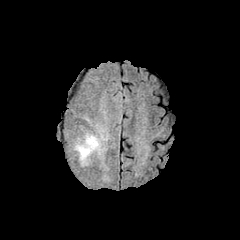
FLAIR MR.
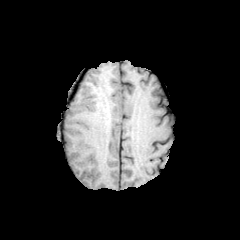
T1-weighted MR of the same slice.
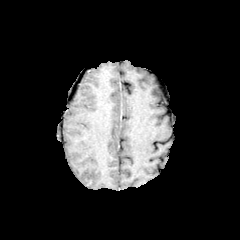
Post-contrast T1-weighted MRI.
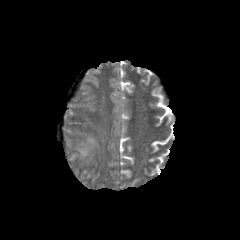
T2-weighted MR.
Head
edema:
  - left=76, top=135, right=98, bottom=159